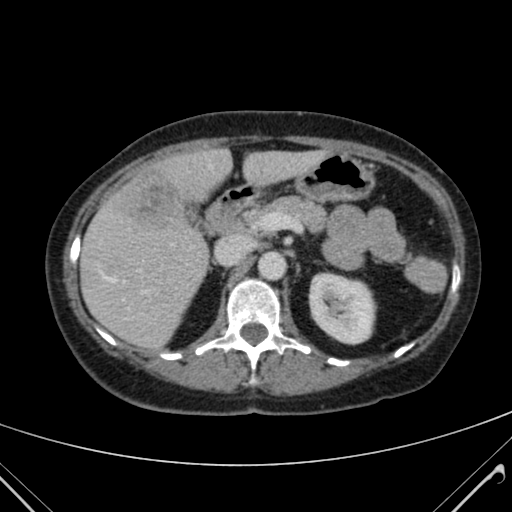

CT scan slice. Abdomen.
Kidney at 310 275 372 342.
Liver at 245 150 325 183, 80 149 230 347, 115 174 138 193.
Hepatic lesion at 111 168 183 229, 108 258 124 273.